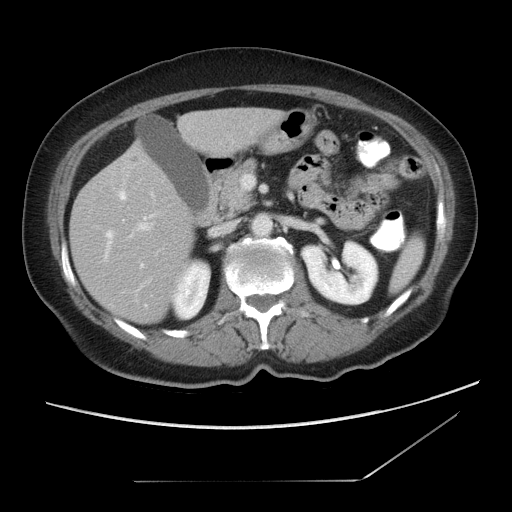
Abdomen; CT
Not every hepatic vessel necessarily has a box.
Hepatic vessel = [119,191,126,200], [140,223,149,229], [105,231,113,259], [144,215,154,219], [141,264,143,267].